CT slice

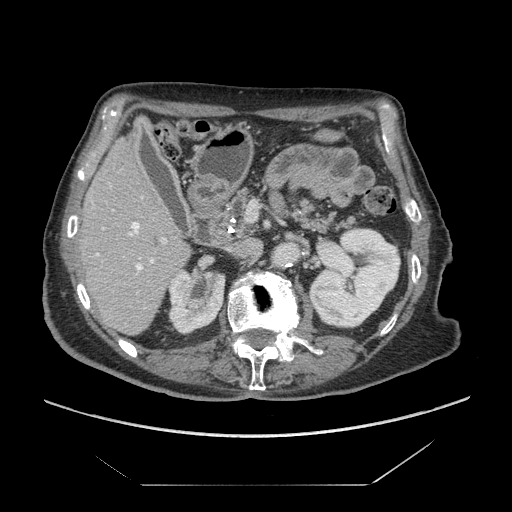
2 pancreas regions are located at (285,195,363,238), (214,186,260,242).